FLAIR MR.
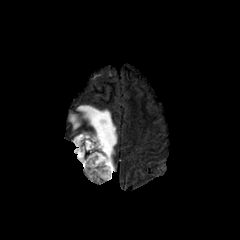
T1-weighted magnetic resonance.
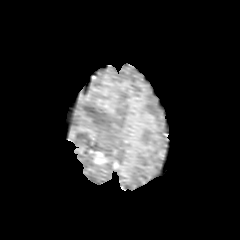
Post-contrast T1-weighted magnetic resonance.
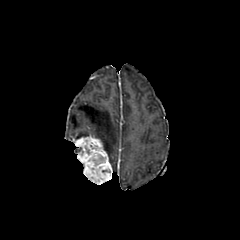
T2-weighted MR.
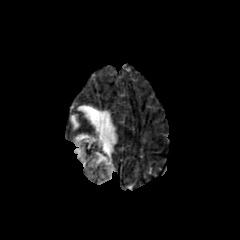
Image size 240x240.
2 edema regions are located at (left=70, top=115, right=79, bottom=128), (left=77, top=105, right=117, bottom=171). The enhancing tumor is bounded by (left=72, top=134, right=112, bottom=184).